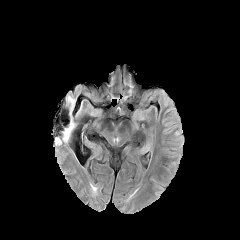
FLAIR MRI.
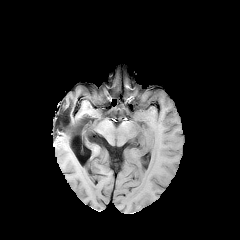
T1-weighted MR image.
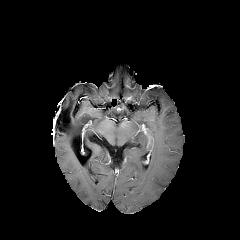
Post-contrast T1-weighted MR image of the same slice.
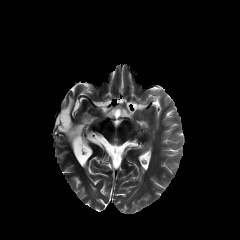
T2-weighted magnetic resonance of the same slice.
Head.
Findings:
* edema: 62 95 75 142